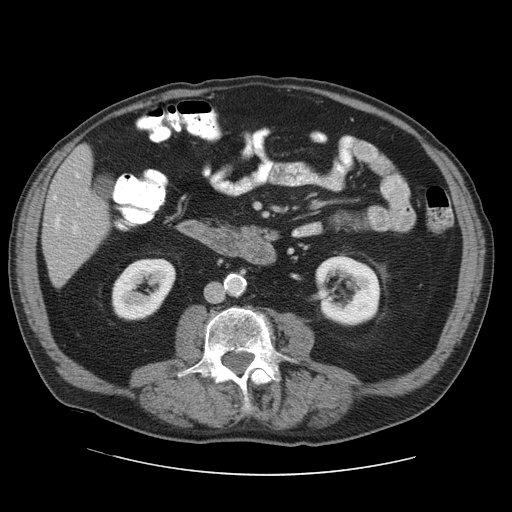

Image size 512x512. CT.

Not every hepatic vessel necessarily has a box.
Hepatic vessel: 55, 218, 59, 225.